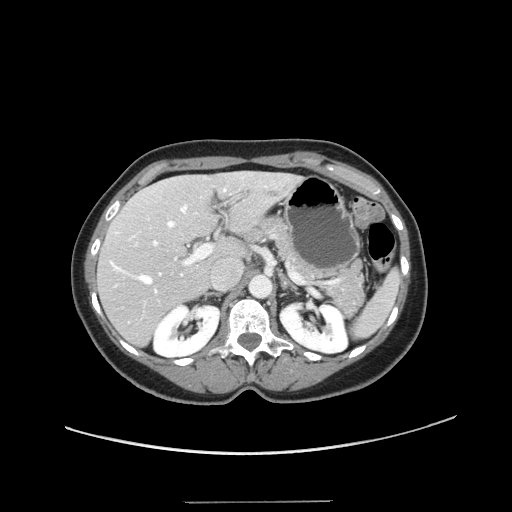

Abdomen. CT scan slice. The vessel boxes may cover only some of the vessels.
Annotated regions:
• hepatic vessel: <box>155,289,156,292</box>, <box>154,241,156,244</box>, <box>181,205,186,211</box>, <box>168,221,173,226</box>, <box>181,273,182,275</box>, <box>184,244,212,263</box>, <box>139,275,151,282</box>, <box>110,260,124,271</box>